Slice 13/155. Abdomen. CT image. 512x512. 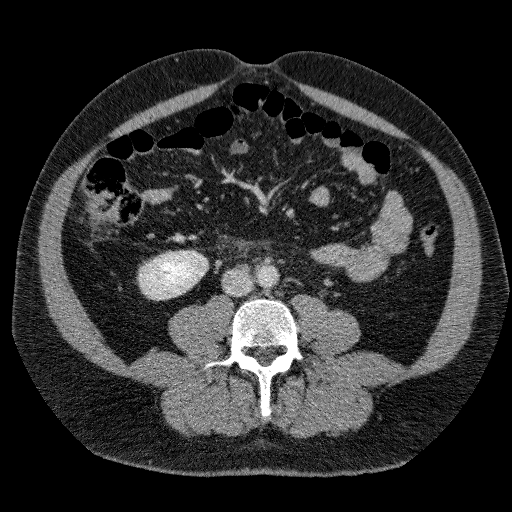 kidney: bbox(140, 251, 207, 298)